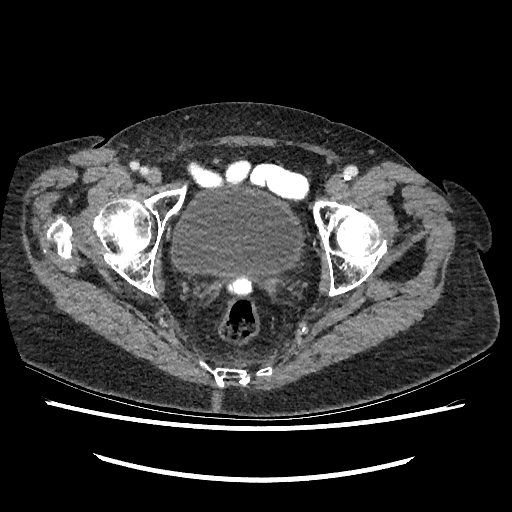

Pelvis. CT slice.

Annotated regions:
- urinary bladder: x1=172 y1=182 x2=304 y2=285